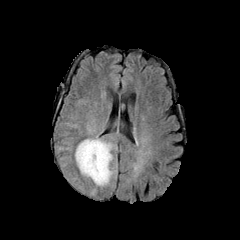
FLAIR magnetic resonance.
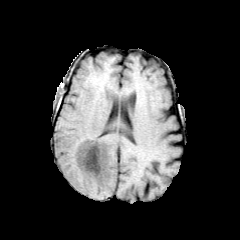
Same slice, T1-weighted MR.
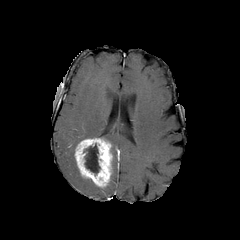
Post-contrast T1-weighted MR image of the same slice.
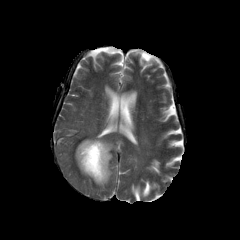
Same slice, T2-weighted MR image.
Head
The enhancing tumor appears at (x1=75, y1=138, x2=112, y2=186). 3 edema regions are bounded by (x1=61, y1=137, x2=72, y2=144), (x1=82, y1=116, x2=119, y2=196), (x1=66, y1=122, x2=79, y2=128). The non-enhancing tumor core appears at (x1=83, y1=145, x2=100, y2=173).